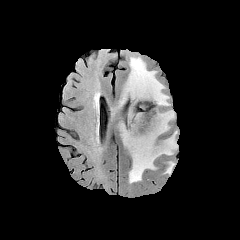
FLAIR magnetic resonance.
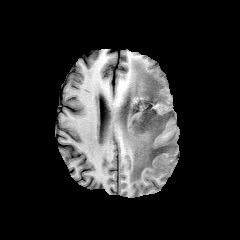
T1-weighted MR.
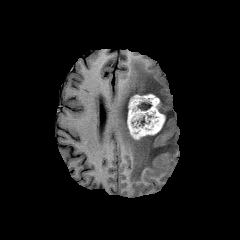
Post-contrast T1-weighted MR.
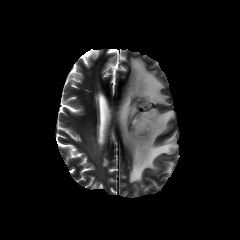
T2-weighted MRI.
Head
{
  "enhancing_tumor": [
    "128,94,165,139"
  ],
  "edema": [
    "162,160,174,174",
    "122,57,177,183"
  ],
  "non-enhancing_tumor_core": [
    "130,100,154,127",
    "148,144,169,163",
    "132,86,158,97"
  ]
}